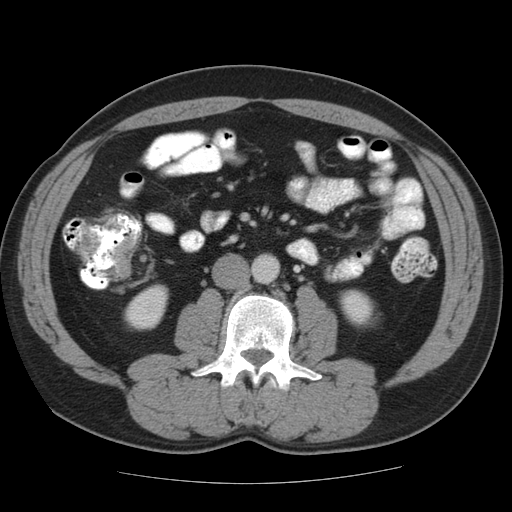
CT; 512x512

Colon tumor — left=114, top=239, right=132, bottom=276.